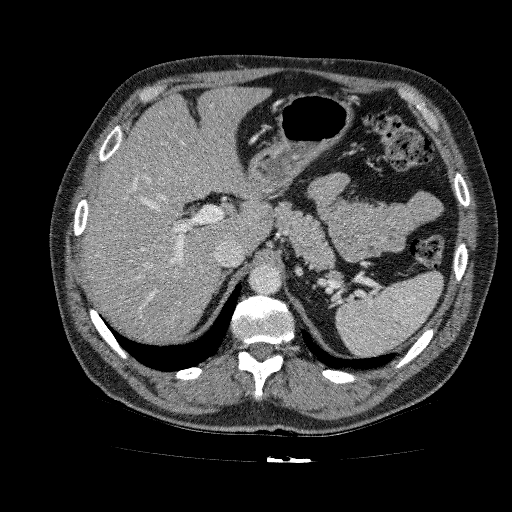 CT slice; 512x512
{"liver": ["x1=81 y1=86 x2=275 y2=343"]}